Computed tomography 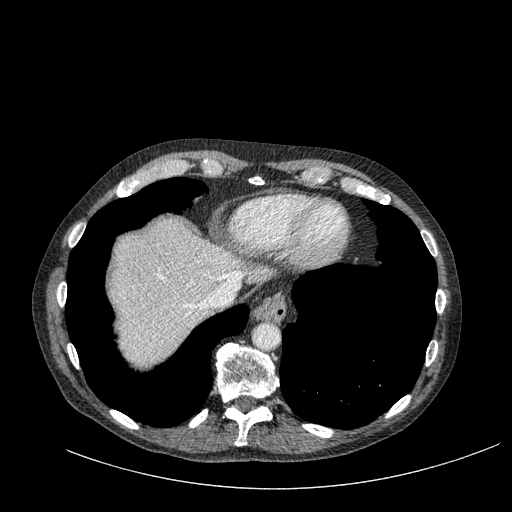

Liver — <box>110,218,273,364</box>.